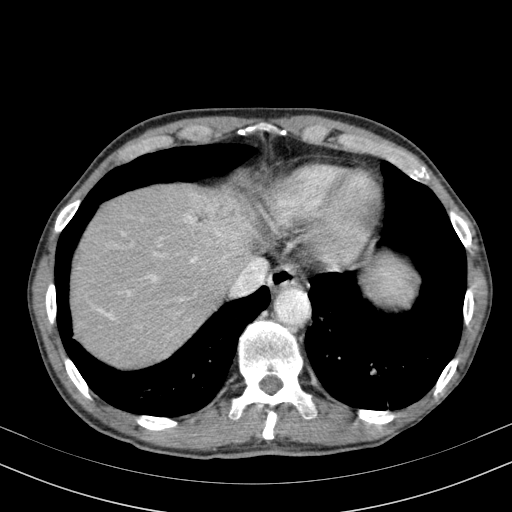

Image size 512x512; CT scan slice

Liver = (70,171,268,368).